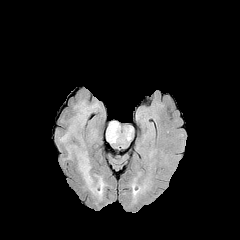
FLAIR MR image.
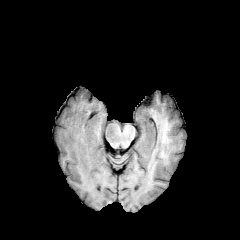
T1-weighted MR image of the same slice.
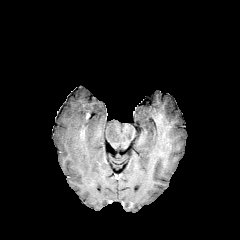
Post-contrast T1-weighted MRI.
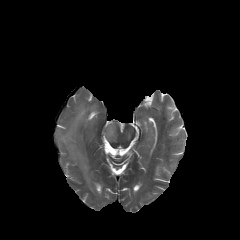
Same slice, T2-weighted MR image.
240x240 px.
4 edema regions are located at 68:136:105:200, 60:126:74:142, 106:121:113:139, 76:106:88:122.